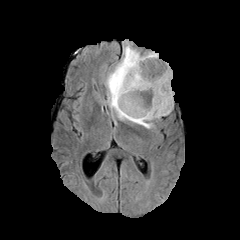
FLAIR MRI.
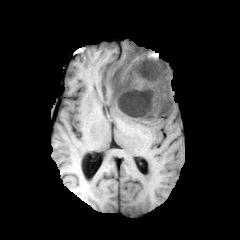
T1-weighted MR of the same slice.
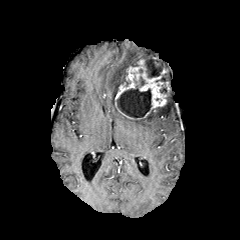
Post-contrast T1-weighted magnetic resonance.
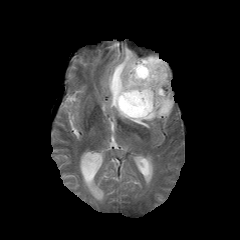
T2-weighted MRI.
Brain
Edema at (130, 91, 173, 128), (104, 45, 158, 120).
Non-enhancing tumor core at (118, 85, 151, 116), (145, 59, 163, 77).
Enhancing tumor at (114, 59, 170, 120).